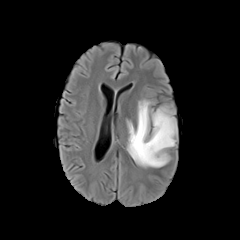
FLAIR magnetic resonance.
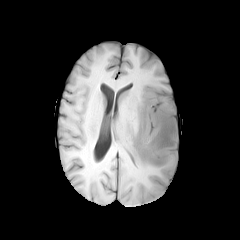
Same slice, T1-weighted magnetic resonance.
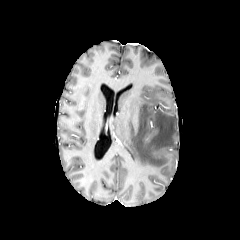
Post-contrast T1-weighted MRI.
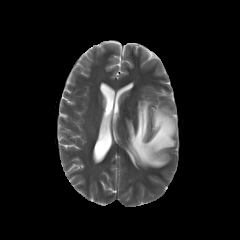
Same slice, T2-weighted magnetic resonance.
Segmented structures:
• edema: 125 96 178 168